Abdomen; CT scan slice; Slice 27/96; Image size 512x512 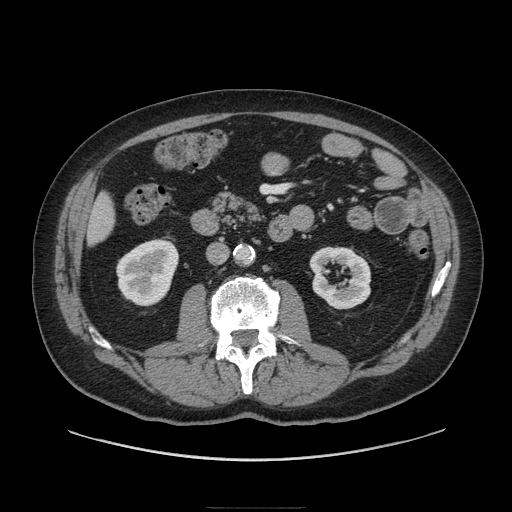 pancreas: (213,192,265,227)